Field of view 240x240 mm
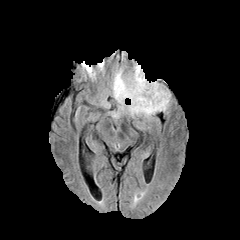
FLAIR MR image.
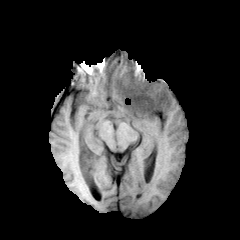
T1-weighted MRI.
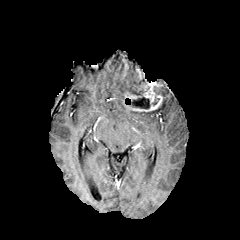
Post-contrast T1-weighted MR.
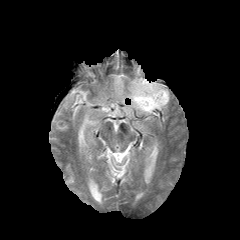
Same slice, T2-weighted MRI.
3 edema regions are located at [x1=112, y1=66, x2=137, y2=102], [x1=138, y1=111, x2=154, y2=117], [x1=154, y1=85, x2=170, y2=111]. The enhancing tumor is located at [x1=124, y1=80, x2=168, y2=111]. 2 non-enhancing tumor core regions are bounded by [x1=130, y1=97, x2=150, y2=109], [x1=134, y1=78, x2=145, y2=86].